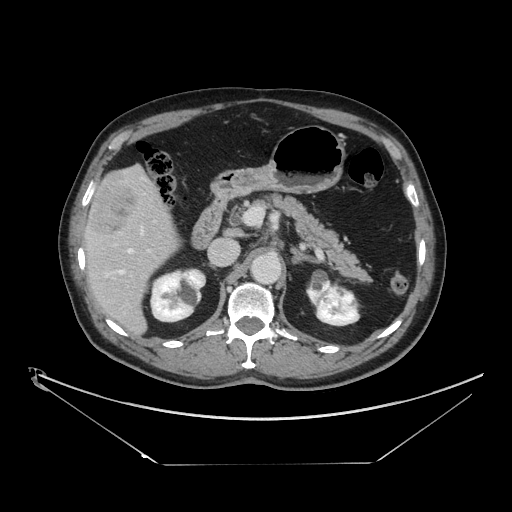 Abdomen; CT image
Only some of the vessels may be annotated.
The liver tumor lies within 88,171,138,235. 5 hepatic vessel regions are bounded by 115,244,117,246; 111,270,124,273; 128,249,132,252; 141,229,143,235; 148,249,150,251.